Magnetic resonance; Heart; Slice index 92

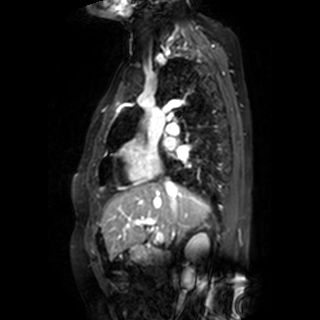

Annotated regions:
• left atrium: (162, 137, 175, 146), (177, 146, 187, 159)